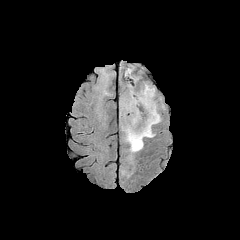
FLAIR MRI.
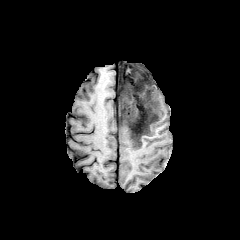
Same slice, T1-weighted MRI.
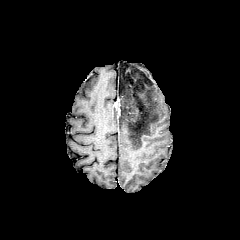
Post-contrast T1-weighted MR.
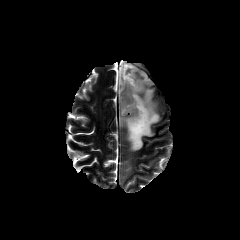
T2-weighted MR.
240x240
The edema is located at [119,65,161,163]. 2 non-enhancing tumor core regions are located at [115,84,157,141], [121,67,136,86].